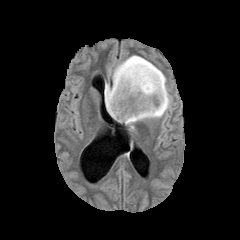
FLAIR MR.
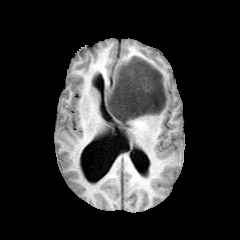
T1-weighted MR.
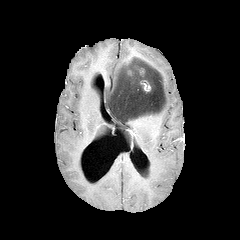
Post-contrast T1-weighted MRI of the same slice.
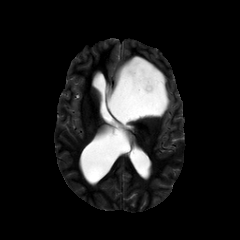
T2-weighted MR.
Head.
Edema at <box>105,53,172,131</box>, <box>104,90,121,123</box>.
Enhancing tumor at <box>140,80,151,92</box>.
Non-enhancing tumor core at <box>105,57,166,123</box>.